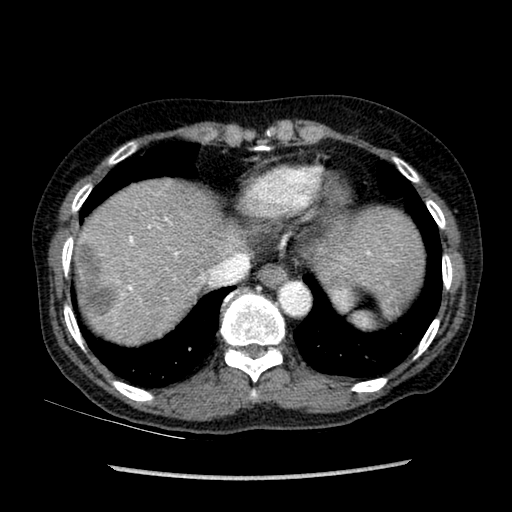

CT image; Abdomen
Segmented structures:
• liver: 313,207,423,313; 76,181,242,343
• hepatic lesion: 75,243,117,314